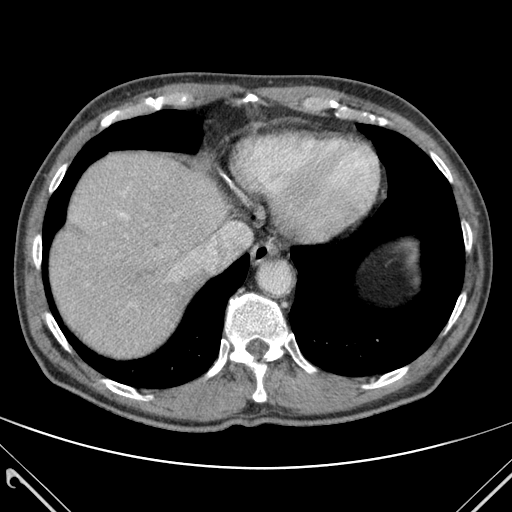
Abdomen; 512x512; Computed tomography
2 lung regions are bounded by (290,124,464,376), (43,110,249,388). 11 bone regions are located at (431,153,451,181), (101,111,118,125), (364,368,407,388), (462,224,471,249), (243,94,257,101), (46,313,68,349), (33,235,41,267), (208,294,315,401), (49,165,65,191), (447,295,465,329), (103,380,148,400). The liver lies within (50,152,229,358).